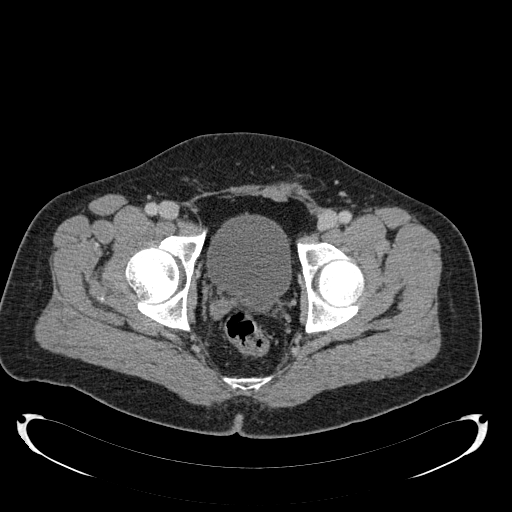 Image size 512x512. Computed tomography. Lower abdomen.

Urinary bladder — box=[206, 214, 291, 313].